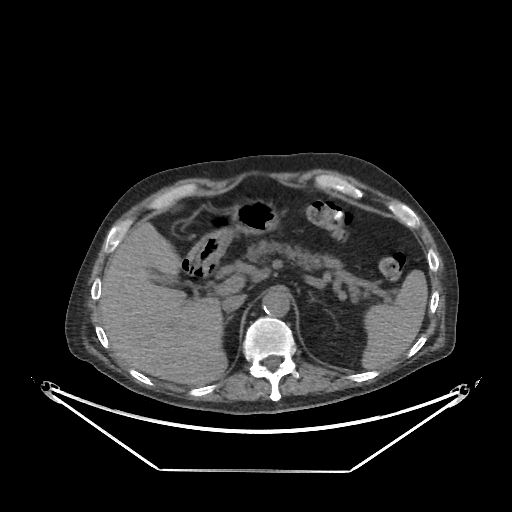

Liver. CT image.

Annotated regions:
- liver: rect(217, 281, 243, 293); rect(92, 222, 226, 386)